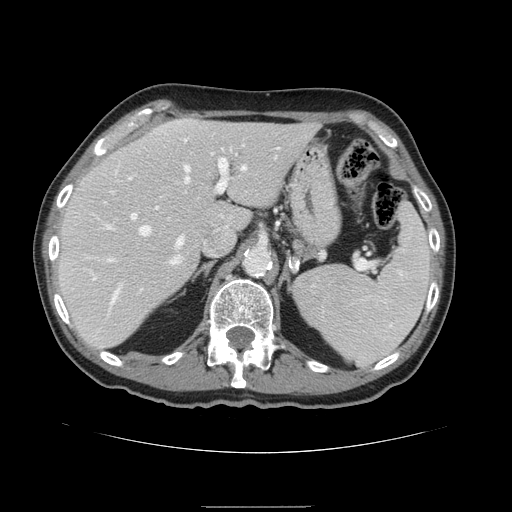 CT scan slice
Spleen: bounding box 293, 203, 430, 364.